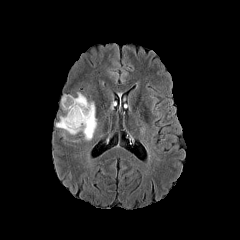
FLAIR MR image.
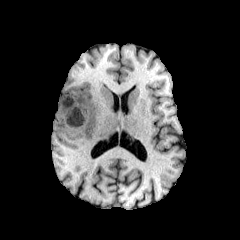
T1-weighted MR image of the same slice.
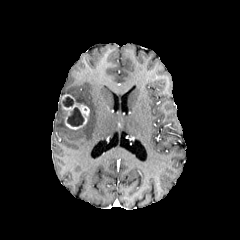
Post-contrast T1-weighted MR.
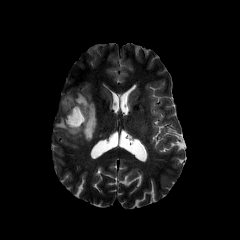
Same slice, T2-weighted MRI.
Brain
edema:
  - <box>55,92,96,140</box>
non-enhancing_tumor_core:
  - <box>62,96,73,107</box>
  - <box>67,107,84,126</box>
enhancing_tumor:
  - <box>61,94,89,129</box>